CT scan slice
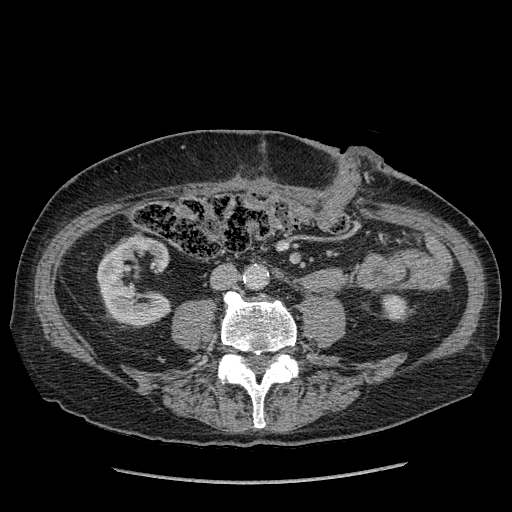

<segmentation>
  <kidney>box=[97, 238, 169, 324]; box=[383, 295, 406, 320]</kidney>
</segmentation>